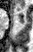 33x52, MRI

Anterior hippocampus at [16,7,24,21].
Posterior hippocampus at [20,22,23,23].